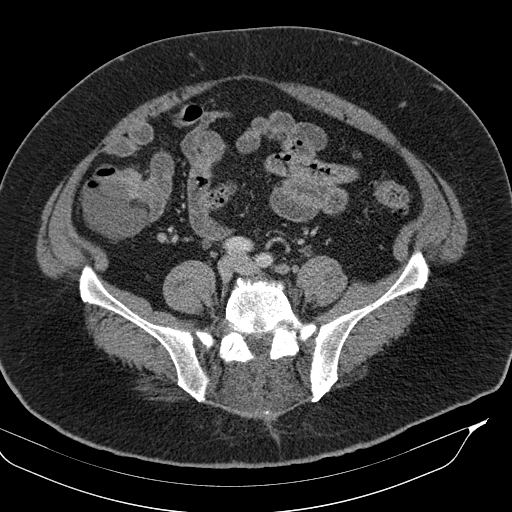

Computed tomography | Image size 512x512
The colon tumor is at [x1=121, y1=168, x2=140, y2=198].